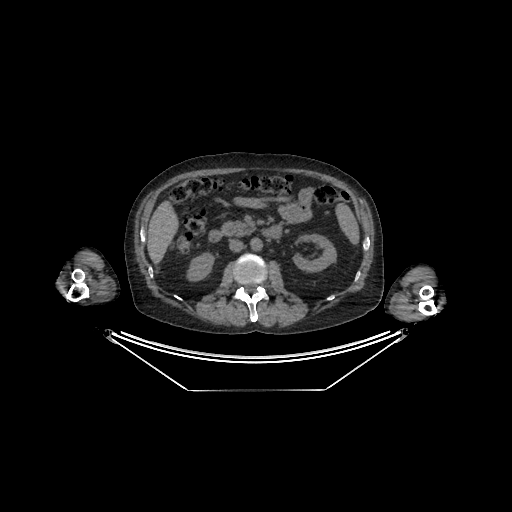 Computed tomography; 512x512 px
Liver at bbox(147, 201, 177, 263).
Kidney at bbox(293, 234, 336, 272); bbox(186, 252, 214, 281).